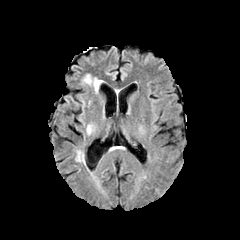
FLAIR magnetic resonance.
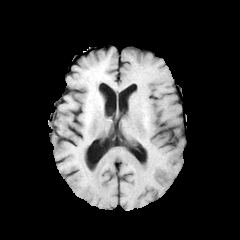
Same slice, T1-weighted MR image.
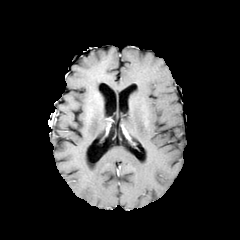
Post-contrast T1-weighted MRI of the same slice.
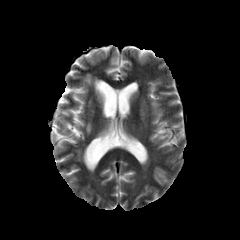
Same slice, T2-weighted magnetic resonance.
Image size 240x240; Head
<segmentation>
  <edema>85:123:95:134, 82:75:103:96, 76:150:84:161</edema>
</segmentation>